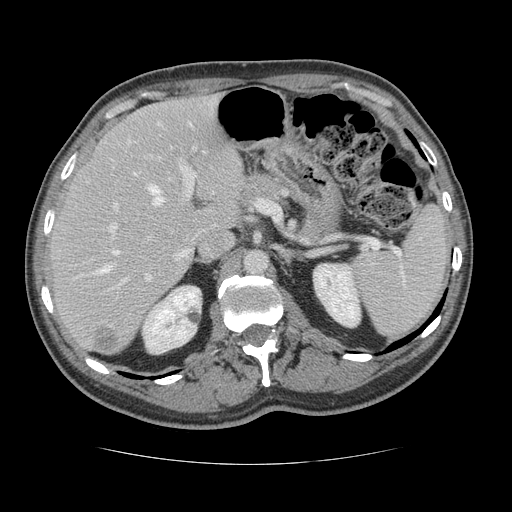

CT, Abdomen

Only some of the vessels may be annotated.
Top 15 of 19 hepatic vessel regions: [148, 185, 163, 204], [116, 278, 125, 286], [109, 224, 116, 239], [188, 122, 191, 126], [145, 274, 150, 280], [112, 250, 118, 253], [78, 274, 82, 275], [96, 266, 110, 272], [180, 165, 194, 196], [113, 202, 117, 209], [193, 146, 195, 148], [148, 236, 151, 238], [174, 250, 190, 259], [110, 287, 115, 288], [158, 122, 161, 124].
Liver tumor: [95, 329, 122, 352].